Image size 240x240
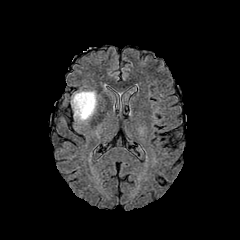
FLAIR MR image.
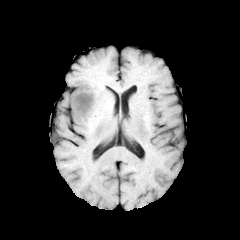
T1-weighted MR.
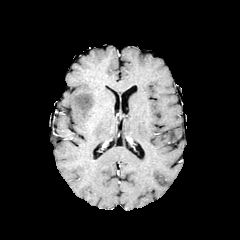
Post-contrast T1-weighted MR image of the same slice.
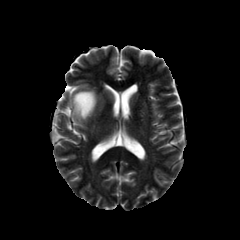
T2-weighted MR of the same slice.
Edema — rect(71, 91, 96, 120).